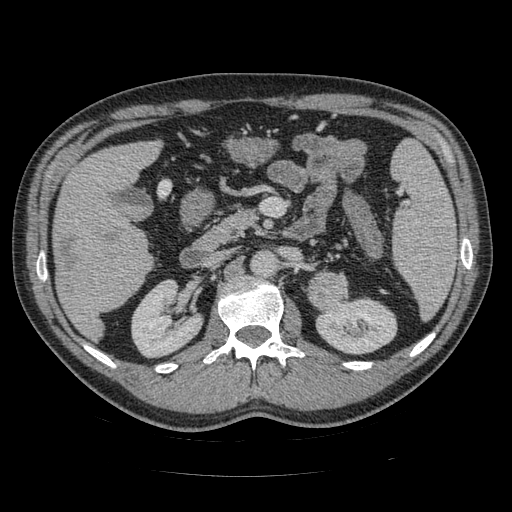

512x512 px, CT image

Pancreas = l=218, t=210, r=254, b=237.
Pancreatic tumor = l=308, t=272, r=348, b=311.